Head; Slice 84/155
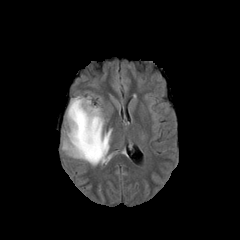
FLAIR MRI.
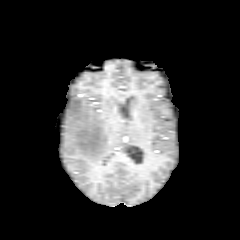
T1-weighted magnetic resonance.
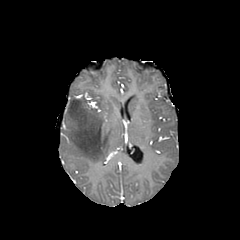
Same slice, post-contrast T1-weighted MR image.
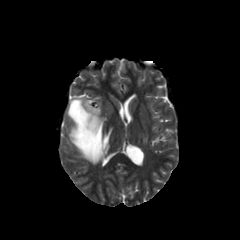
T2-weighted MR of the same slice.
{"edema": ["bbox=[62, 98, 111, 164]"]}